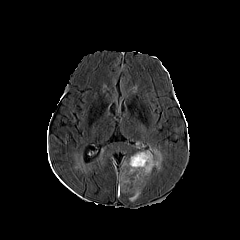
FLAIR MR image.
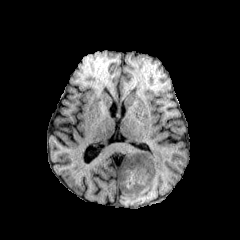
T1-weighted magnetic resonance of the same slice.
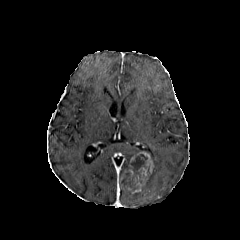
Post-contrast T1-weighted MRI.
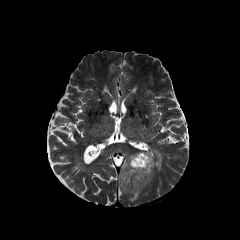
Same slice, T2-weighted MR image.
Head
enhancing tumor: <box>119,150,153,193</box> | non-enhancing tumor core: <box>121,154,149,191</box>, <box>137,167,155,191</box> | edema: <box>148,145,164,172</box>, <box>129,193,140,201</box>